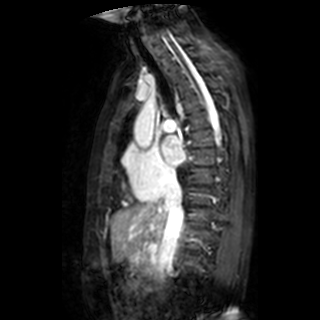

Image size 320x320 | MR | Heart

Left atrium = 161:136:184:166.